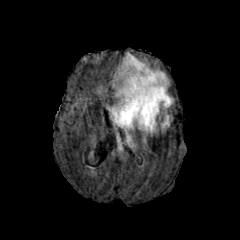
FLAIR MR.
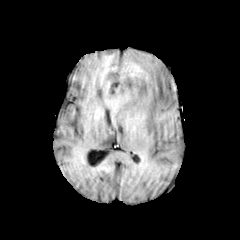
T1-weighted MRI.
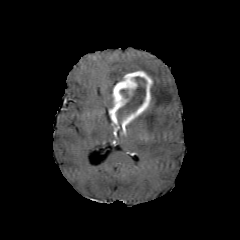
Same slice, post-contrast T1-weighted magnetic resonance.
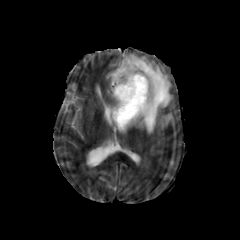
T2-weighted magnetic resonance.
Head
Edema: l=161, t=114, r=170, b=127; l=111, t=52, r=173, b=133.
Non-enhancing tumor core: l=117, t=76, r=146, b=123.
Enhancing tumor: l=109, t=70, r=152, b=126.